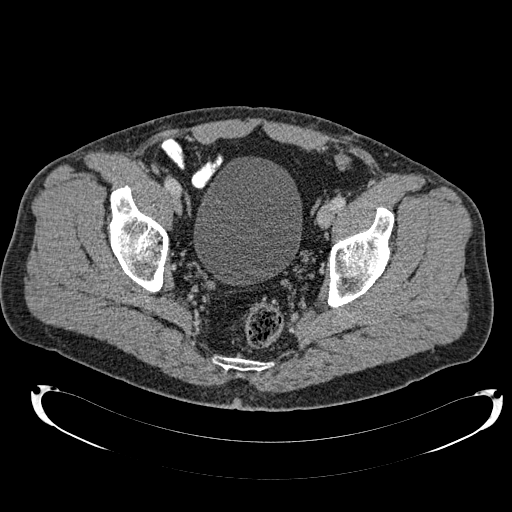
Lower abdomen, 512x512, CT slice
Segmented structures:
- urinary bladder: bbox(194, 156, 302, 284)